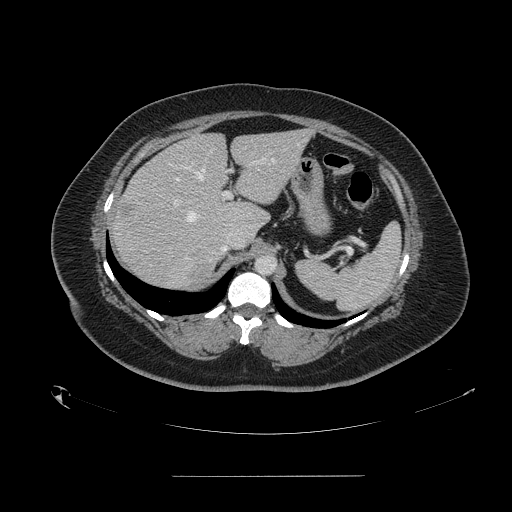
512x512 px, Computed tomography

Segmented structures:
* spleen: <box>296,223,401,311</box>